Brain
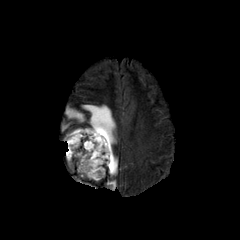
FLAIR MRI.
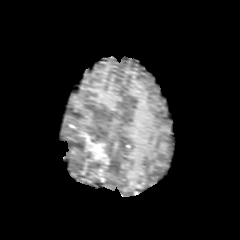
Same slice, T1-weighted magnetic resonance.
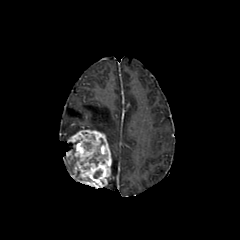
Post-contrast T1-weighted MRI of the same slice.
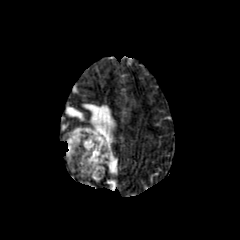
T2-weighted MRI.
The enhancing tumor appears at (left=65, top=127, right=112, bottom=187). 4 edema regions are bounded by (left=112, top=149, right=117, bottom=174), (left=82, top=104, right=116, bottom=146), (left=65, top=106, right=84, bottom=121), (left=108, top=180, right=115, bottom=190).